CT
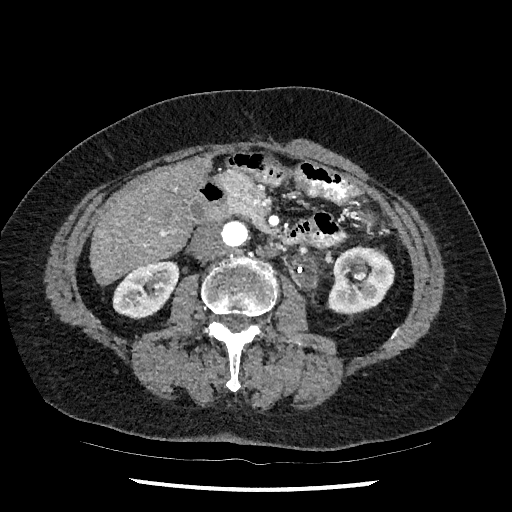

2 kidney regions appear at [329,247,393,312], [113,262,178,317]. The liver is bounded by [90,155,210,285].